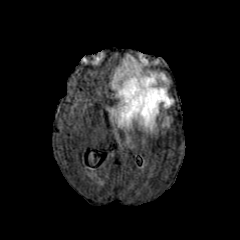
FLAIR MR.
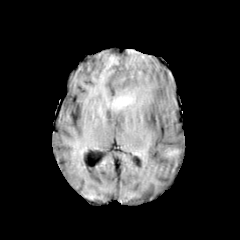
T1-weighted MR.
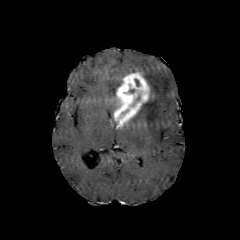
Post-contrast T1-weighted MRI.
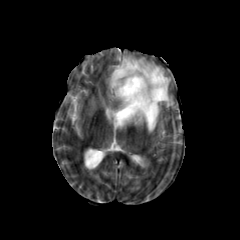
Same slice, T2-weighted MRI.
240x240
The enhancing tumor lies within [113, 72, 149, 127]. The edema is located at [111, 55, 173, 131].